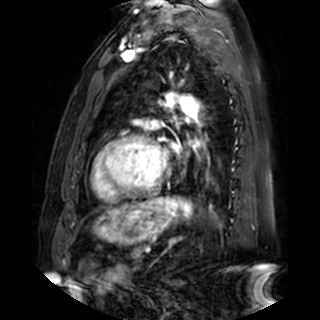 MR image. The left atrium is located at 189, 139, 198, 147.